FLAIR MRI.
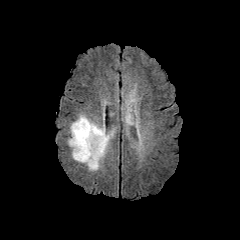
T1-weighted MR image.
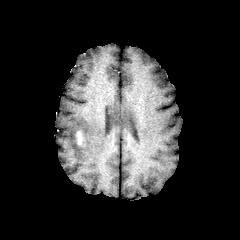
Post-contrast T1-weighted MRI.
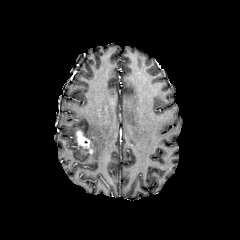
T2-weighted MR.
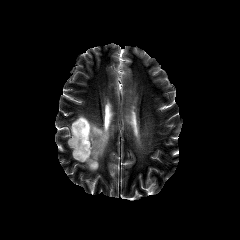
Image size 240x240; Head
2 edema regions are bounded by x1=124 y1=116 x2=135 y2=125, x1=66 y1=112 x2=115 y2=171. The enhancing tumor is bounded by x1=76 y1=131 x2=90 y2=148. The non-enhancing tumor core is bounded by x1=75 y1=136 x2=89 y2=154.